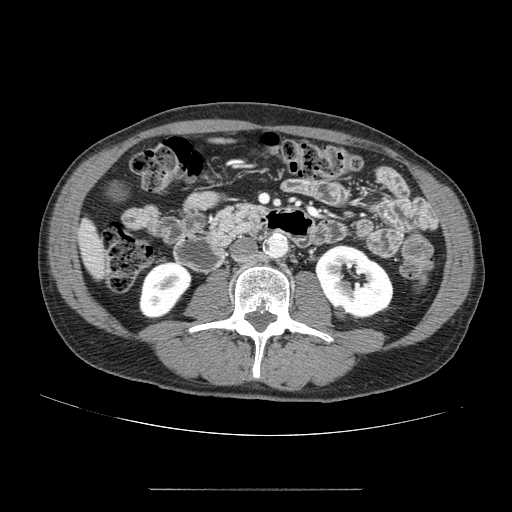
Computed tomography
Pancreas = x1=211, y1=205, x2=264, y2=244.